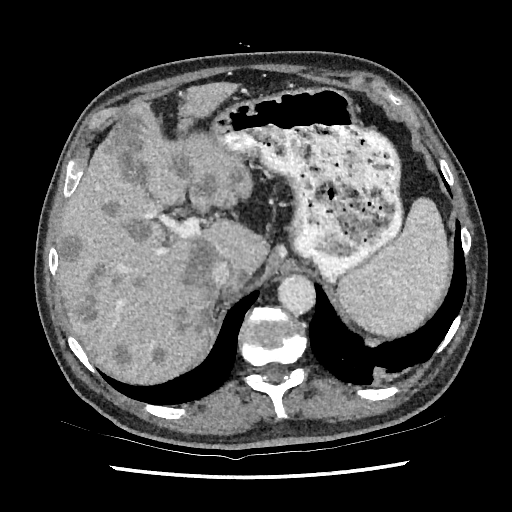

CT scan slice. 512x512 px. Annotated regions:
* liver lesion: 73 264 118 321, 113 342 130 365, 102 201 119 216, 119 219 153 241, 112 113 144 155, 175 238 219 331, 238 269 248 280, 152 347 167 362, 135 278 143 286, 171 150 233 199, 60 235 83 264
* liver: 59 103 267 383, 211 291 219 312, 182 83 237 125